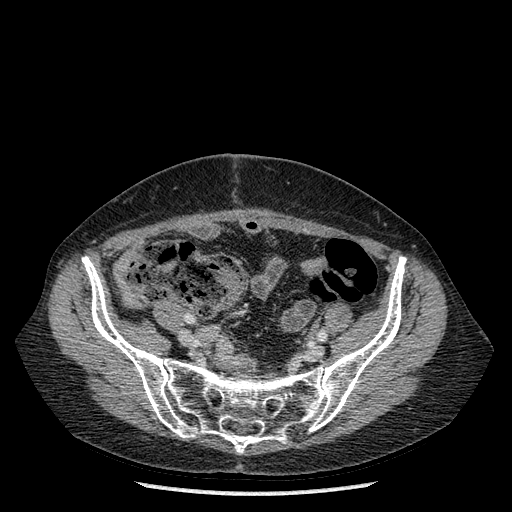

CT scan slice
bone: (81, 256, 406, 454)